CT slice, Slice 404 of 629, 512x512 px
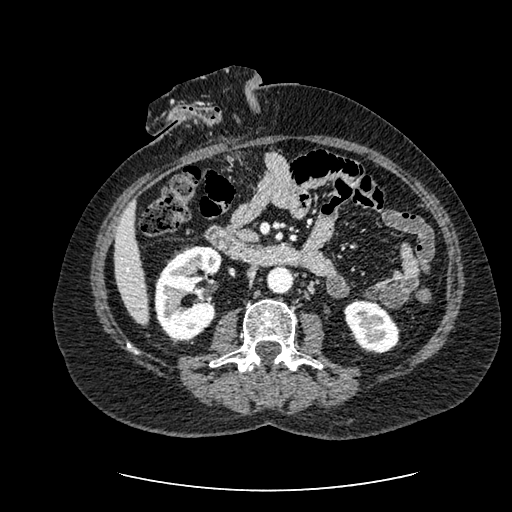

The liver is bounded by <bbox>115, 201, 148, 324</bbox>. 2 kidney regions are bounded by <bbox>345, 301, 397, 352</bbox>, <bbox>155, 247, 220, 339</bbox>.